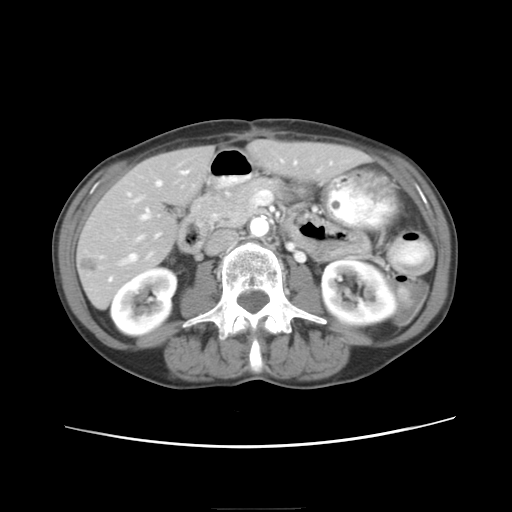

Computed tomography. 512x512 px.
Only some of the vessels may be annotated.
Annotated regions:
- hepatic vessel: (129,253,135,260), (141,208,149,219), (155,233,159,236), (156,181,160,184), (294,161,296,163), (280,159,282,161)
- liver tumor: (78,254,104,272)